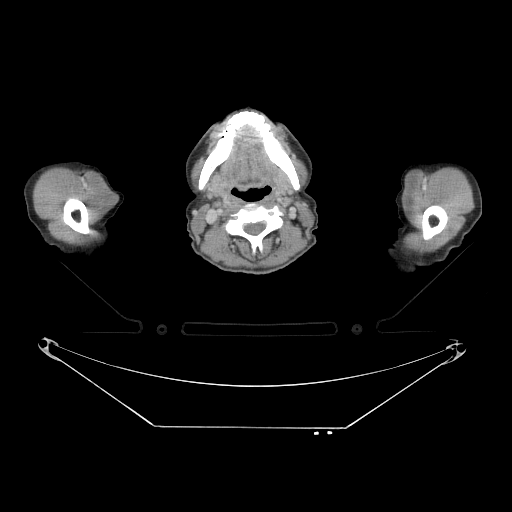 512x512 px, CT image
Segmented structures:
* bone: 199, 111, 299, 189; 422, 206, 447, 239; 225, 204, 282, 249; 63, 198, 89, 233